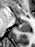
Magnetic resonance; Medial temporal lobe
Annotated regions:
* posterior hippocampus: (left=16, top=21, right=29, bottom=32)